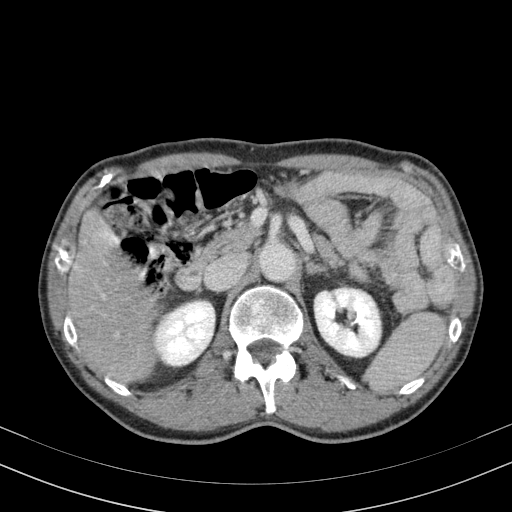

CT scan slice
2 kidney regions are located at x1=315, y1=289, x2=380, y2=356; x1=156, y1=302, x2=214, y2=364. The liver appears at x1=68, y1=207, x2=161, y2=384.